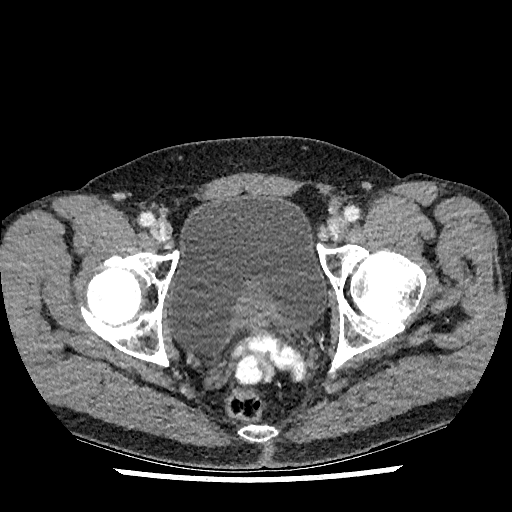 512x512, Computed tomography
The urinary bladder appears at rect(167, 196, 328, 353).